Liver; 512x512; CT image
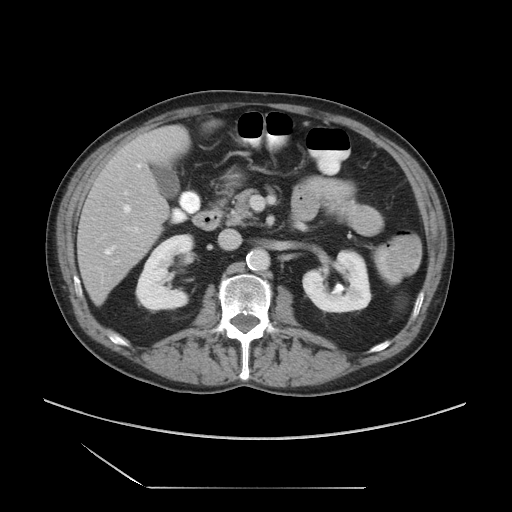
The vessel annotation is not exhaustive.
Segmented structures:
• hepatic vessel: [x1=124, y1=205, x2=130, y2=212], [x1=152, y1=143, x2=154, y2=146], [x1=125, y1=227, x2=140, y2=232], [x1=117, y1=260, x2=118, y2=261], [x1=105, y1=246, x2=114, y2=254], [x1=137, y1=164, x2=140, y2=167], [x1=125, y1=191, x2=127, y2=194]